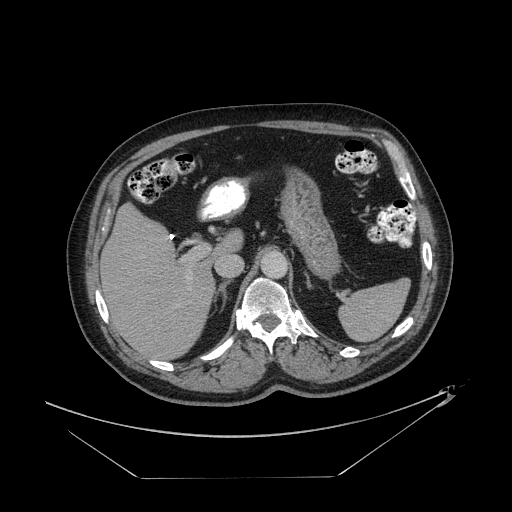
Computed tomography
{"colon_tumor": ["165, 161, 175, 175"]}